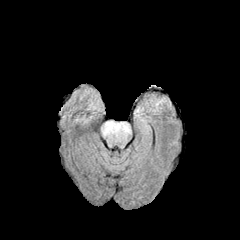
FLAIR MR.
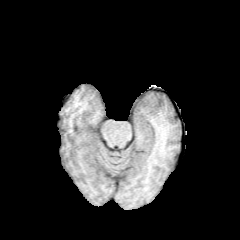
T1-weighted MR of the same slice.
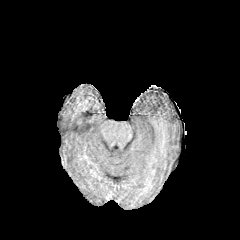
Same slice, post-contrast T1-weighted magnetic resonance.
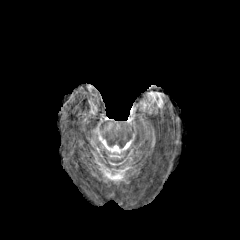
T2-weighted MR.
Head
Edema = 150:95:165:109.